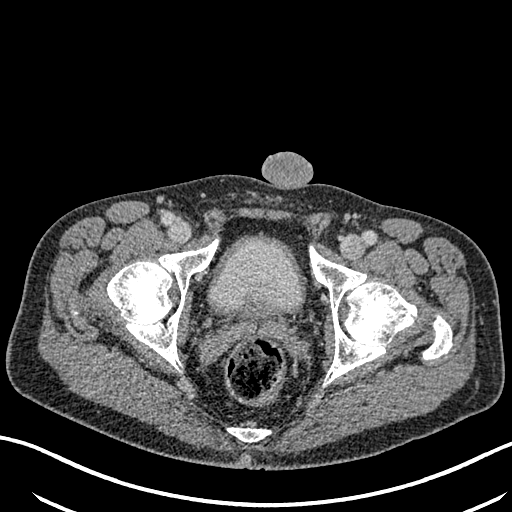
CT image. Lower abdomen. <segmentation>
  <urinary_bladder>left=210, top=237, right=301, bottom=315</urinary_bladder>
</segmentation>